FLAIR MR image.
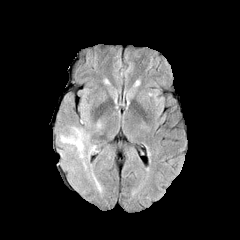
T1-weighted MR.
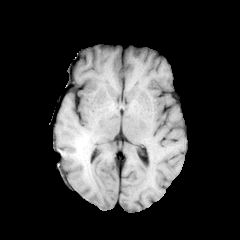
Post-contrast T1-weighted MR.
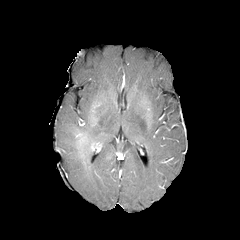
T2-weighted MRI.
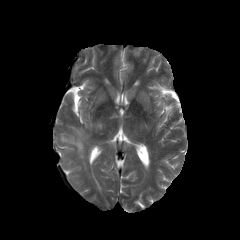
Head
Edema: bounding box (left=59, top=126, right=96, bottom=167).